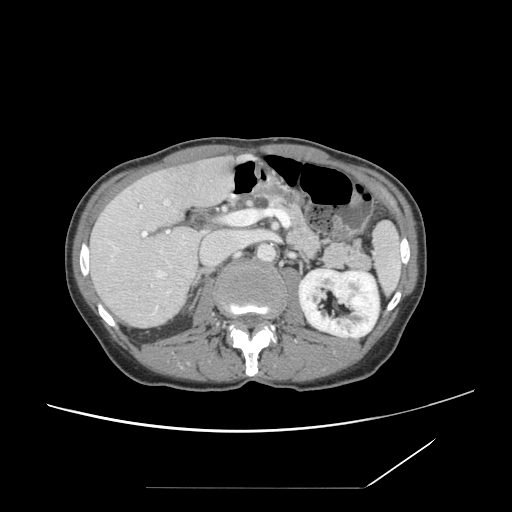

512x512 px; CT slice

The pancreatic tumor appears at region(254, 196, 268, 208). The pancreas is bounded by region(247, 192, 370, 271).